FLAIR MRI.
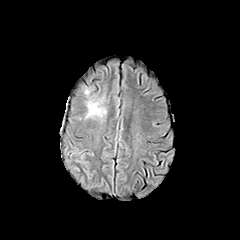
T1-weighted MR.
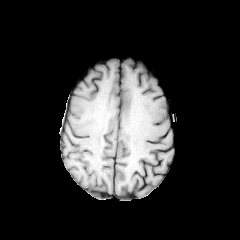
Post-contrast T1-weighted MRI.
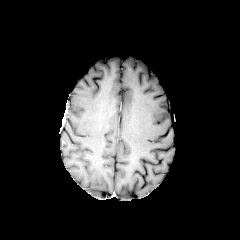
T2-weighted MRI.
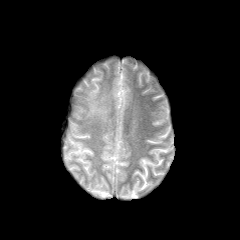
• edema: x1=84, y1=87, x2=106, y2=119